Slice 349/565; CT image

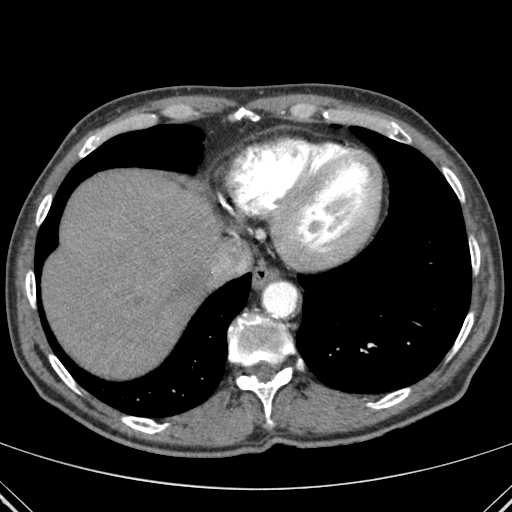

{
  "bone": [
    "367:388:410:408",
    "228:313:293:366",
    "234:107:258:120",
    "25:271:35:306",
    "383:122:410:140",
    "443:167:464:201",
    "36:194:51:225",
    "453:313:473:352",
    "121:416:167:433",
    "470:240:479:271",
    "79:135:99:157",
    "236:368:291:424",
    "49:355:78:392"
  ],
  "lung": [
    "296:126:471:393",
    "36:124:250:416"
  ],
  "liver": [
    "43:169:219:379"
  ]
}